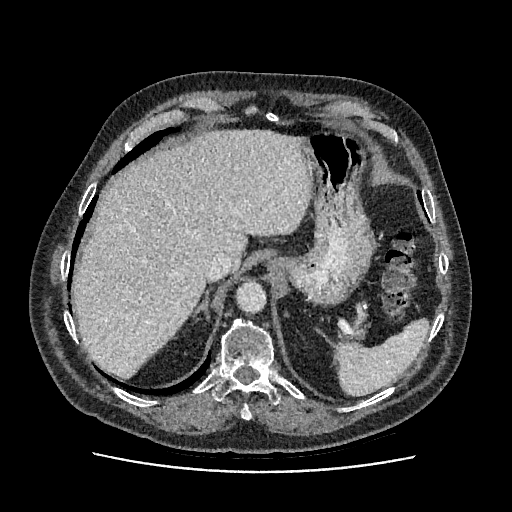

CT scan slice, Abdomen
Liver: {"x1": 74, "y1": 130, "x2": 309, "y2": 378}.